CT slice; 512x512
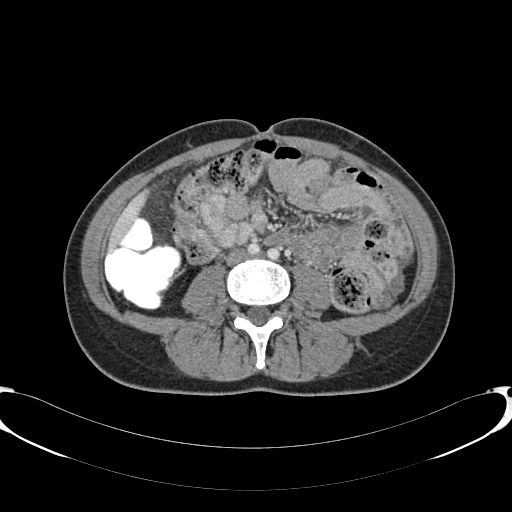 <segmentation>
  <liver><bbox>108, 191, 147, 250</bbox></liver>
</segmentation>